CT slice; 512x512 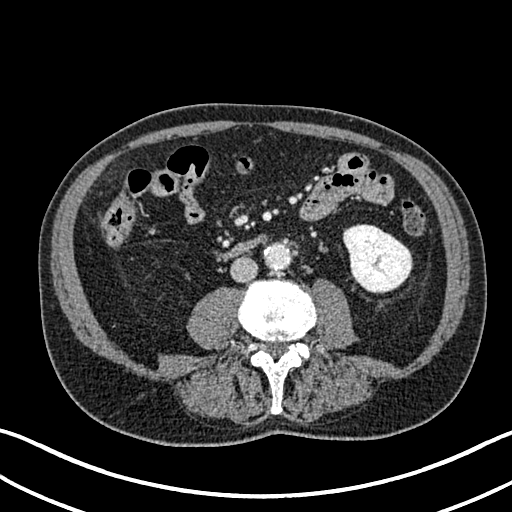

{
  "kidney": [
    "[x1=344, y1=225, x2=411, y2=291]"
  ]
}